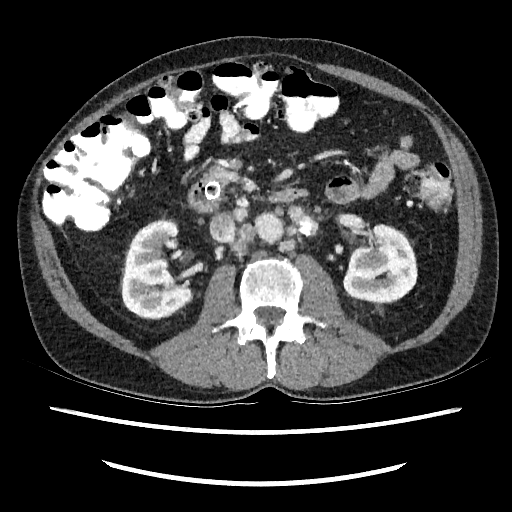
CT scan slice. • kidney: (123,221,192,320), (344,225,416,301)